CT scan slice; 512x512 px
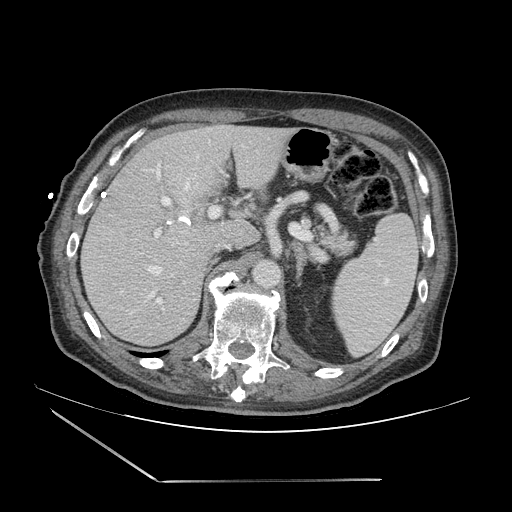 The pancreas appears at [317,226,359,259].